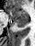
Hippocampus, 35x46 px, MRI slice

<segmentation>
  <posterior_hippocampus>x1=15 y1=21 x2=27 y2=27</posterior_hippocampus>
  <anterior_hippocampus>x1=7 y1=9 x2=28 y2=20</anterior_hippocampus>
</segmentation>